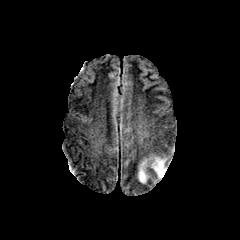
FLAIR MRI.
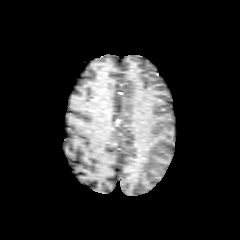
T1-weighted MR image.
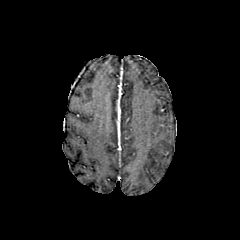
Same slice, post-contrast T1-weighted MR.
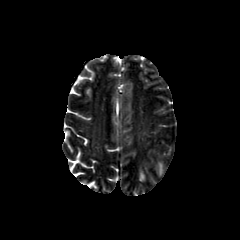
T2-weighted MR image.
240x240.
edema:
  - 156 161 163 175
  - 139 170 145 181